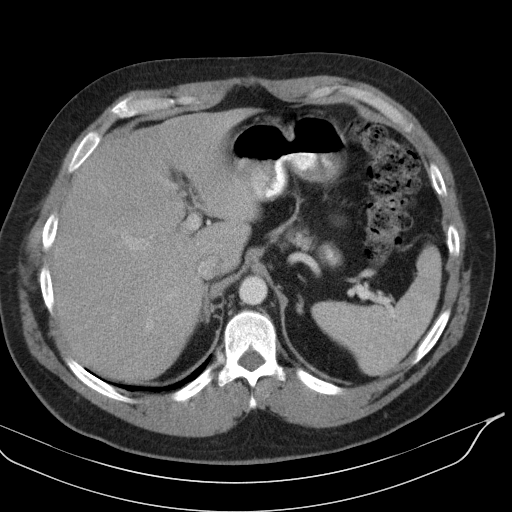
CT image.

<segmentation>
  <spleen>bbox(314, 247, 440, 374)</spleen>
</segmentation>